Field of view 33x44 mm, Slice index 21, Medial temporal lobe, Image size 33x44, MR image

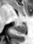
posterior_hippocampus:
  - (left=14, top=23, right=26, bottom=34)